CT image | Abdomen | Slice 241/432 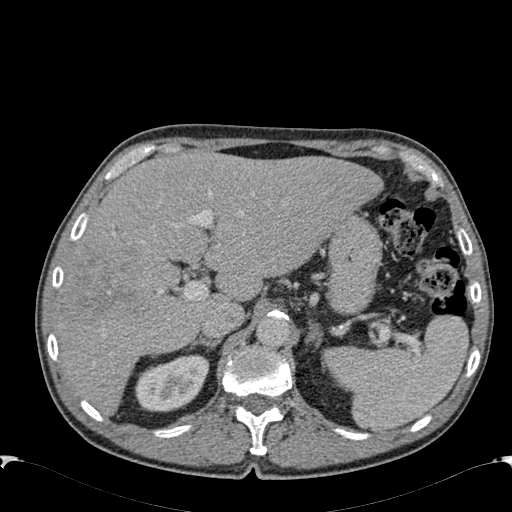
Focal liver lesion at {"x1": 60, "y1": 252, "x2": 139, "y2": 324}.
Kidney at {"x1": 136, "y1": 355, "x2": 208, "y2": 410}.
Liver at {"x1": 55, "y1": 153, "x2": 382, "y2": 414}.